Slice 208/432, CT image
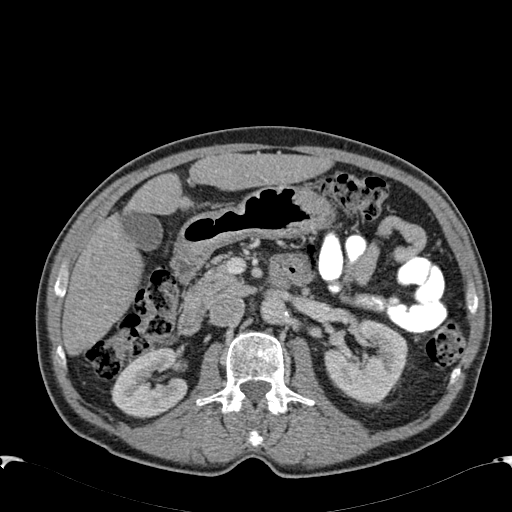
Kidney: bounding box box=[325, 320, 406, 403]; box=[112, 348, 186, 416].
Liver: bounding box box=[63, 213, 142, 354]; box=[191, 154, 333, 190]; box=[127, 174, 189, 213].